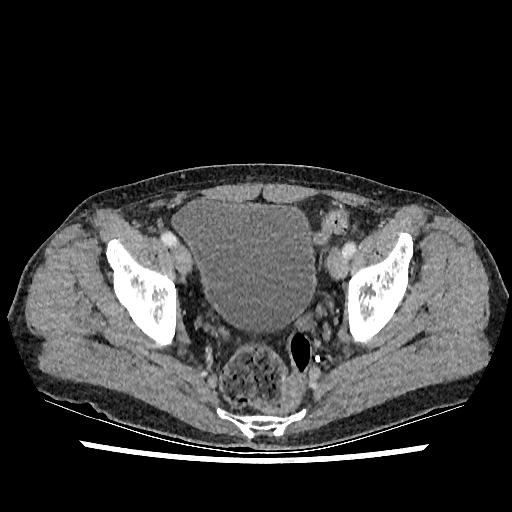
CT slice. Lower abdomen.

<segmentation>
  <urinary_bladder>{"x1": 175, "y1": 198, "x2": 316, "y2": 332}</urinary_bladder>
</segmentation>